Slice 118/134. CT slice.

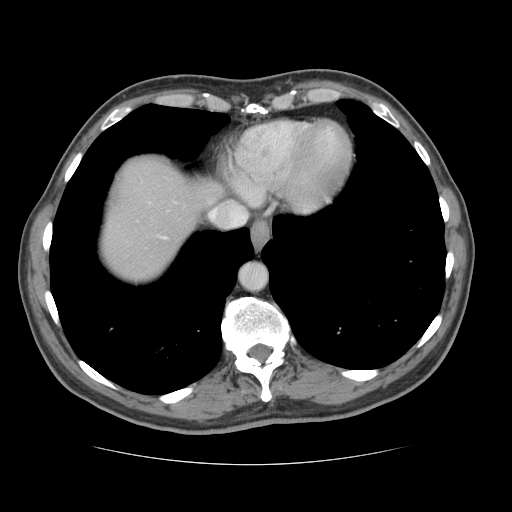
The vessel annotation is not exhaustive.
Findings:
- hepatic vessel: <bbox>160, 236, 164, 237</bbox>